FLAIR MRI.
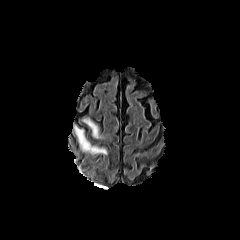
T1-weighted MR image.
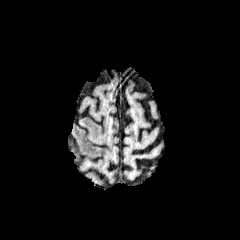
Post-contrast T1-weighted MRI.
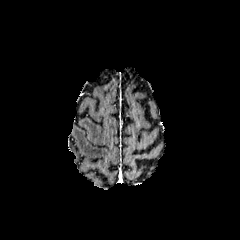
T2-weighted MR image.
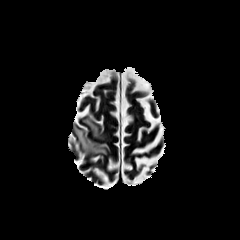
Brain.
2 edema regions are bounded by (82,117,102,137), (73,123,107,154).